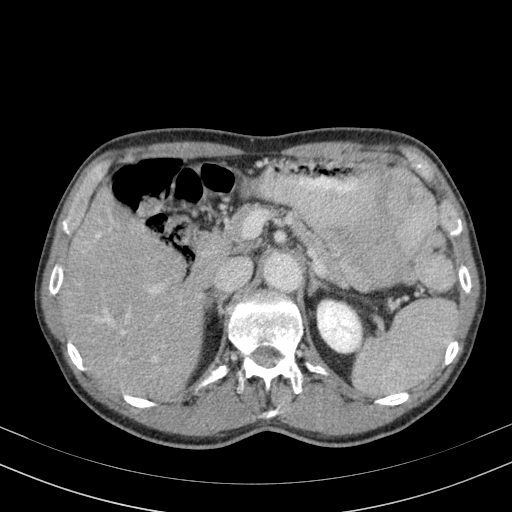

Liver. CT. Liver: bounding box [61, 180, 248, 402].
Kidney: bounding box [318, 301, 360, 351].